CT slice | Slice 18 of 87
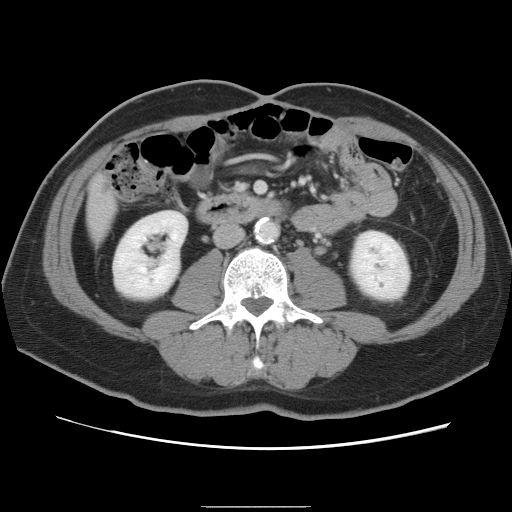

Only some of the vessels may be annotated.
{"liver_tumor": ["103, 183, 109, 195"]}